Abdomen. Image size 512x512. Computed tomography. Slice 90 of 114.
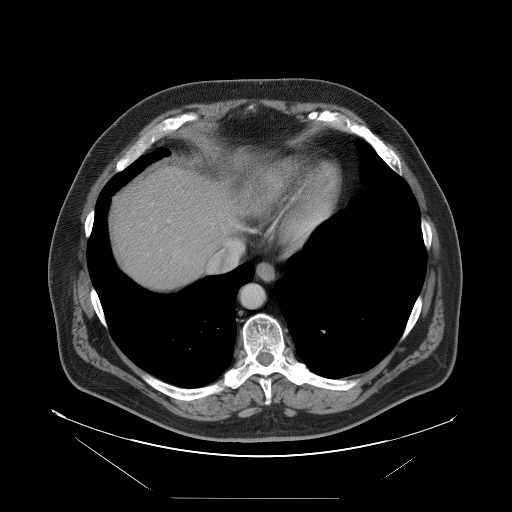

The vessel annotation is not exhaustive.
hepatic vessel: bbox(154, 228, 155, 230); bbox(227, 240, 229, 241)